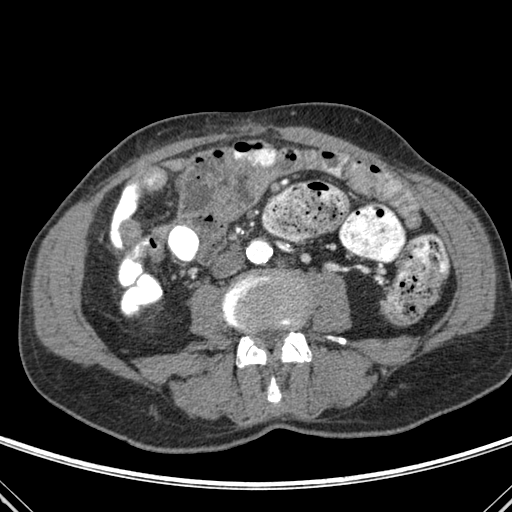 CT scan slice. Bone: x1=328 y1=336 x2=345 y2=343, x1=223 y1=271 x2=311 y2=362, x1=236 y1=335 x2=267 y2=367, x1=267 y1=376 x2=281 y2=403.